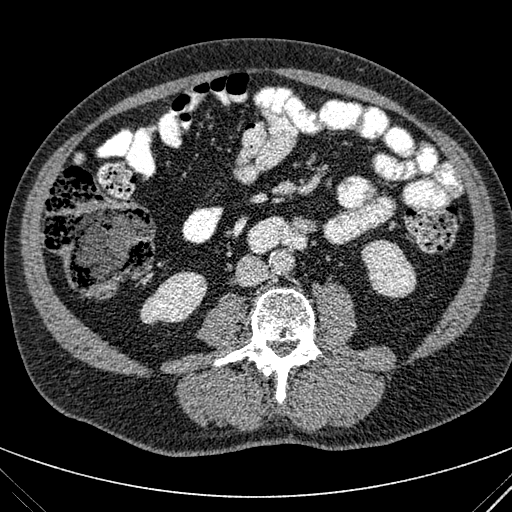
Image size 512x512, CT, Abdomen

kidney: 141,272,206,323; 362,240,415,297